Slice index 9; MR image; Image size 33x51; Medial temporal lobe; Field of view 33x51 mm
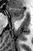
Segmented structures:
- anterior hippocampus: (x1=10, y1=7, x2=24, y2=20)